Field of view 38 mm wide, 1.00 mm slice spacing, Hippocampus, MR image 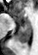 Anterior hippocampus: bounding box box=[13, 17, 16, 20]; box=[24, 20, 30, 24].
Posterior hippocampus: bounding box box=[14, 25, 31, 43].